Computed tomography 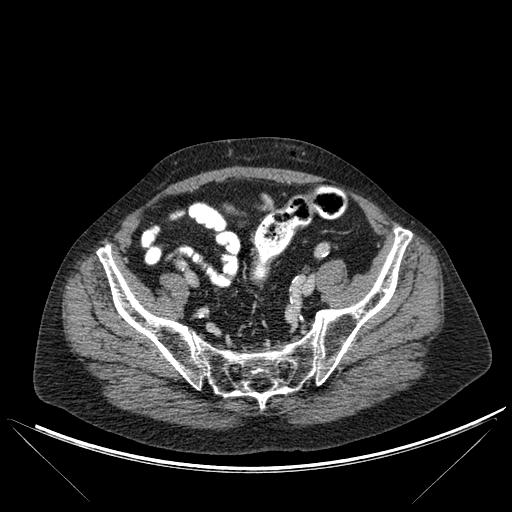
The bone lies within 96,227,412,408.